MRI slice; Hippocampus; Slice 10/45
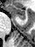
The anterior hippocampus lies within [x1=7, y1=5, x2=25, y2=20].